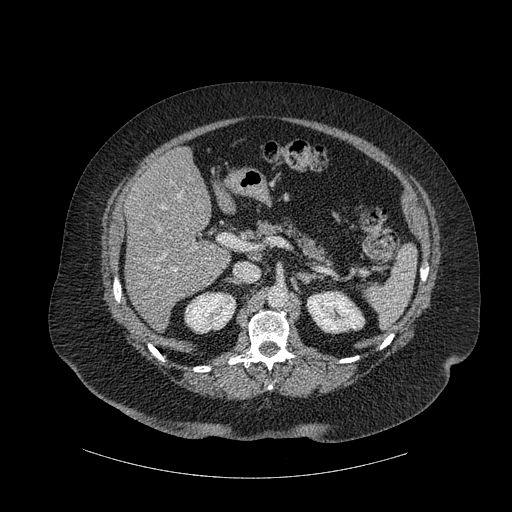 CT | Image size 512x512
Bone = x1=113 y1=278 x2=120 y2=301, x1=340 y1=356 x2=358 y2=362, x1=193 y1=366 x2=210 y2=372, x1=229 y1=311 x2=294 y2=369, x1=380 y1=334 x2=393 y2=348, x1=148 y1=344 x2=163 y2=361, x1=420 y1=267 x2=428 y2=280.
Liver = x1=220 y1=195 x2=235 y2=212, x1=125 y1=148 x2=229 y2=331.
Kidney = x1=185 y1=293 x2=235 y2=332, x1=307 y1=292 x2=364 y2=332.